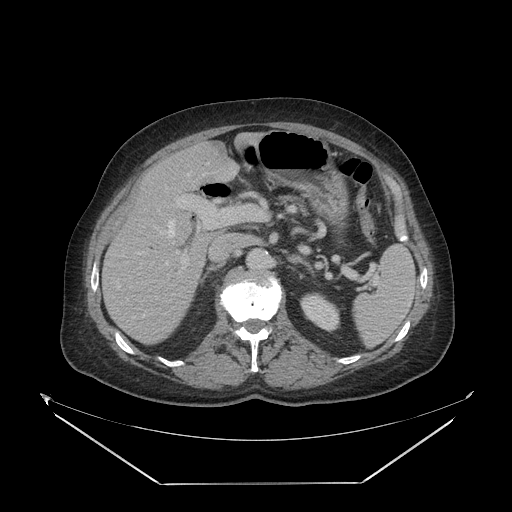
CT image

pancreas:
  - bbox(276, 194, 308, 211)